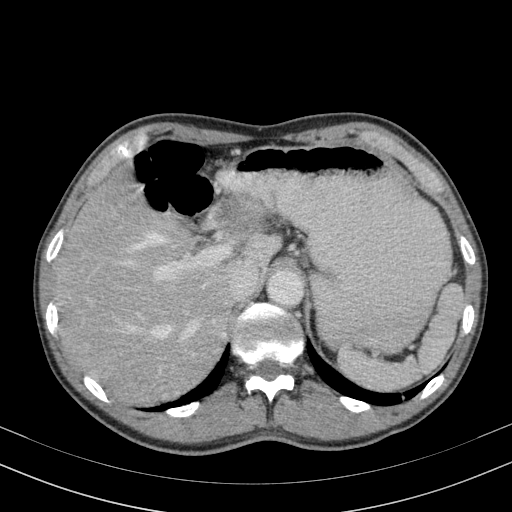 CT image; 512x512
<segmentation>
  <hepatic_lesion>[x1=222, y1=204, x2=248, y2=217]</hepatic_lesion>
  <liver>[x1=54, y1=163, x2=280, y2=406]</liver>
</segmentation>